Slice index 40, Head, Field of view 240x240 mm
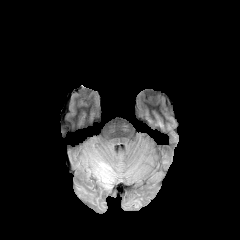
FLAIR magnetic resonance.
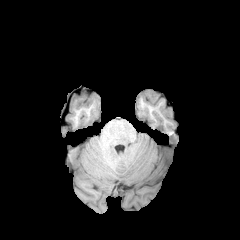
T1-weighted MR image.
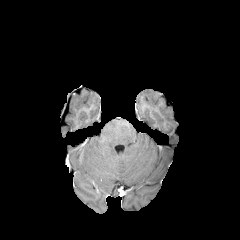
Post-contrast T1-weighted MR image.
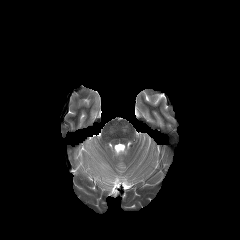
T2-weighted MR image.
Edema: <box>88,154,116,189</box>.